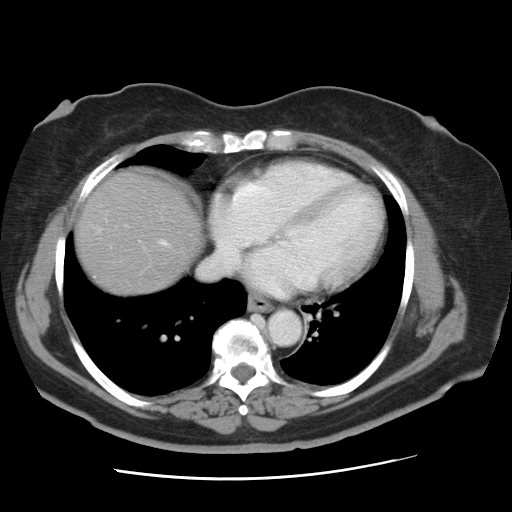

Liver. CT scan slice.

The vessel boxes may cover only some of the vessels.
2 hepatic vessel regions are located at 160, 240, 166, 244; 201, 256, 228, 275.